240x240, Brain
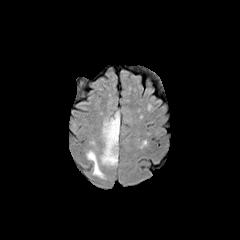
FLAIR MR.
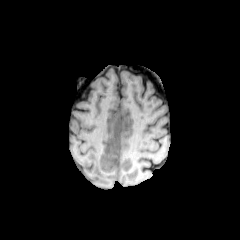
T1-weighted MR image of the same slice.
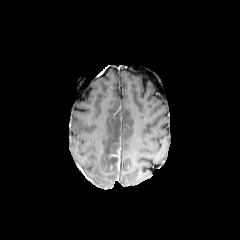
Post-contrast T1-weighted MR image.
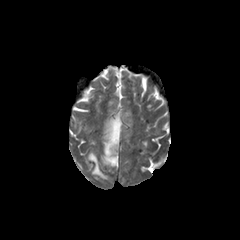
T2-weighted MR.
Non-enhancing tumor core = bbox(110, 143, 120, 154); bbox(110, 156, 118, 167).
Enhancing tumor = bbox(111, 147, 120, 167).
Edema = bbox(86, 150, 106, 179); bbox(100, 112, 119, 166).